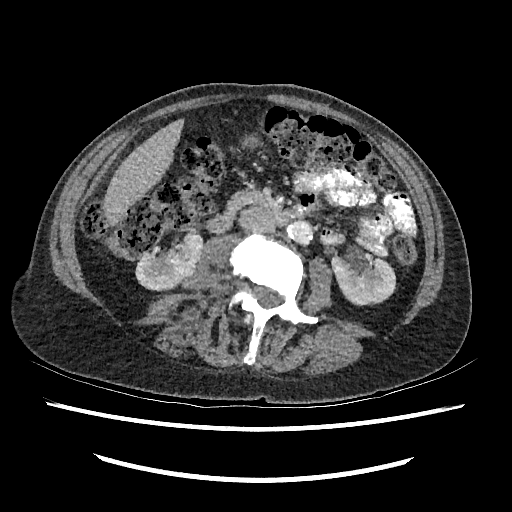 CT scan slice. Segmented structures:
- kidney: x1=136, y1=236, x2=201, y2=289; x1=332, y1=257, x2=395, y2=304
- liver: x1=105, y1=119, x2=183, y2=222